Slice 115/155 | Brain
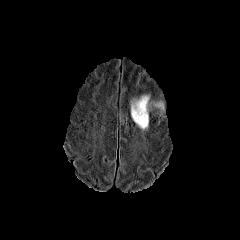
FLAIR magnetic resonance.
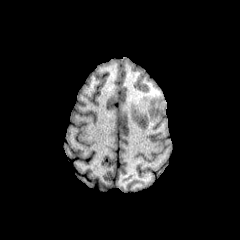
T1-weighted MR image.
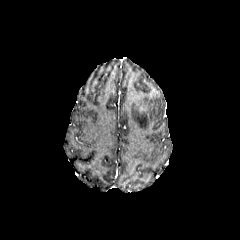
Same slice, post-contrast T1-weighted magnetic resonance.
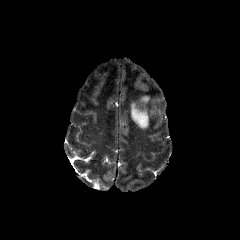
T2-weighted MR image.
Edema = region(131, 95, 149, 128).